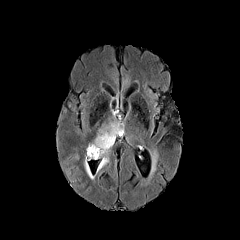
FLAIR MR image.
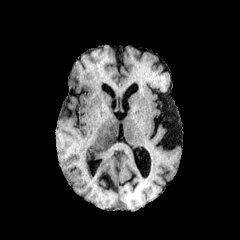
T1-weighted MRI.
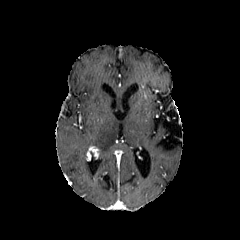
Post-contrast T1-weighted magnetic resonance.
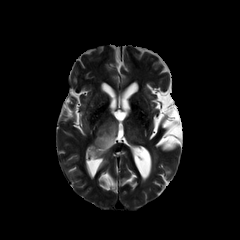
Same slice, T2-weighted magnetic resonance.
Segmented structures:
- enhancing tumor: box=[88, 147, 98, 158]
- edema: box=[83, 159, 92, 179]; box=[91, 122, 118, 158]; box=[97, 157, 108, 171]